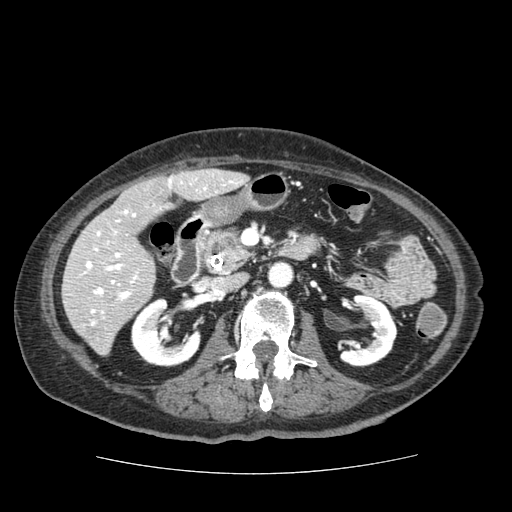
Abdomen; CT scan slice; Image size 512x512

pancreas: x1=204 y1=230 x2=249 y2=269 | pancreatic tumor: x1=214 y1=238 x2=235 y2=249